512x512, CT slice, Abdomen

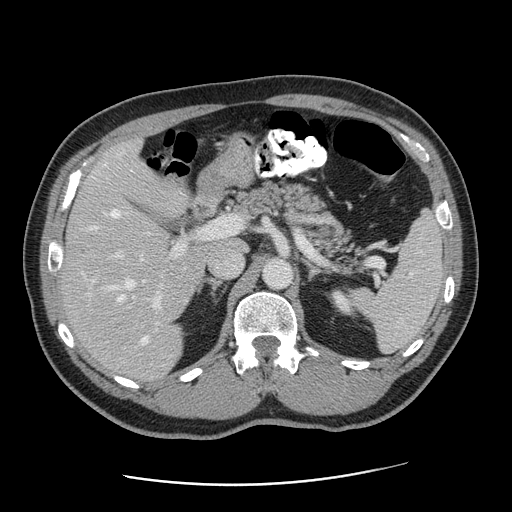
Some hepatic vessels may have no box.
{"hepatic_vessel": ["[x1=141, y1=256, x2=142, y2=258]", "[x1=115, y1=253, x2=121, y2=256]", "[x1=112, y1=210, x2=119, y2=217]", "[x1=91, y1=226, x2=99, y2=228]", "[x1=197, y1=215, x2=241, y2=239]", "[x1=153, y1=294, x2=160, y2=307]", "[x1=105, y1=286, x2=117, y2=288]", "[x1=169, y1=241, x2=185, y2=256]", "[x1=85, y1=276, x2=96, y2=281]", "[x1=206, y1=244, x2=242, y2=276]", "[x1=244, y1=246, x2=246, y2=249]", "[x1=118, y1=295, x2=124, y2=301]", "[x1=141, y1=337, x2=147, y2=344]", "[x1=124, y1=278, x2=134, y2=287]"], "liver_tumor": ["[x1=79, y1=247, x2=87, y2=256]"]}